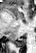
36x53; MRI; Hippocampus

The posterior hippocampus is bounded by l=15, t=38, r=25, b=47.